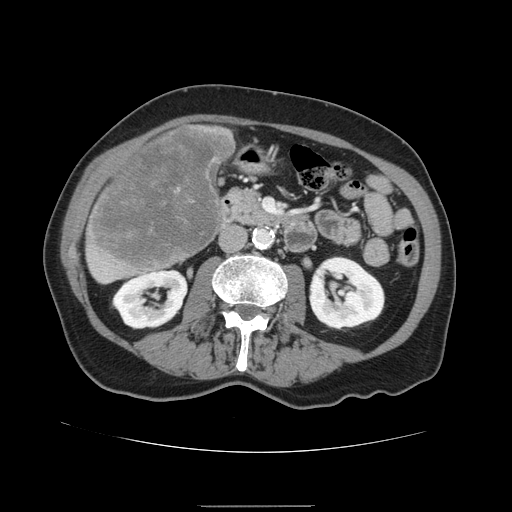
512x512. CT image. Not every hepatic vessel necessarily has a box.
Liver tumor: bbox(90, 127, 232, 269).